Slice 125/155. Brain. Field of view 240 mm wide, 1.00 mm slice spacing.
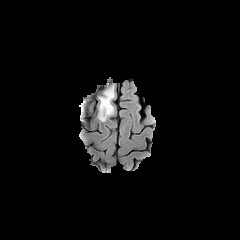
FLAIR MR image.
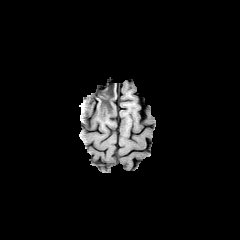
Same slice, T1-weighted magnetic resonance.
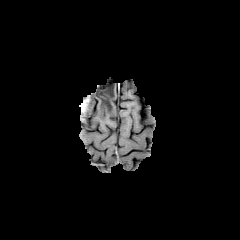
Post-contrast T1-weighted MRI.
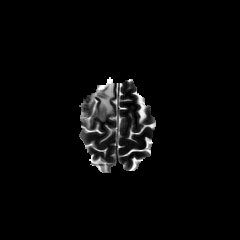
T2-weighted magnetic resonance.
edema: {"x1": 97, "y1": 114, "x2": 111, "y2": 121}, {"x1": 79, "y1": 87, "x2": 106, "y2": 114} | non-enhancing tumor core: {"x1": 98, "y1": 86, "x2": 114, "y2": 118}